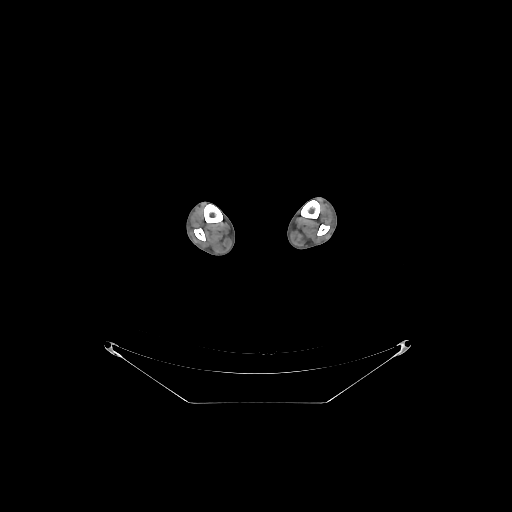 Computed tomography, 512x512 px
4 bone regions are located at region(301, 200, 320, 218); region(317, 224, 329, 235); region(194, 228, 205, 240); region(204, 204, 222, 222).